Head.
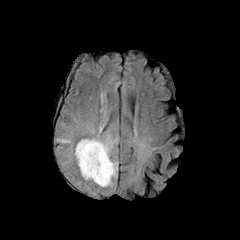
FLAIR MRI.
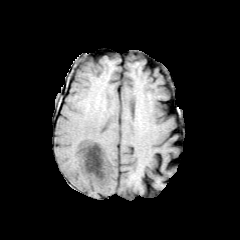
T1-weighted MR.
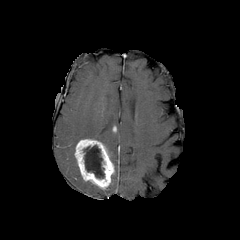
Same slice, post-contrast T1-weighted MR.
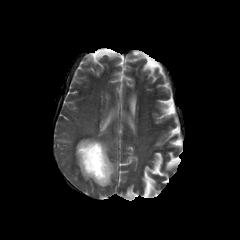
Same slice, T2-weighted MR.
Non-enhancing tumor core at 82, 145, 104, 178.
Edema at 85, 180, 103, 195; 54, 104, 120, 189.
Enhancing tumor at 75, 139, 114, 188.